Image width 240 mm
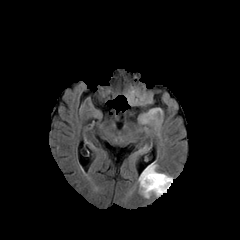
FLAIR MR image.
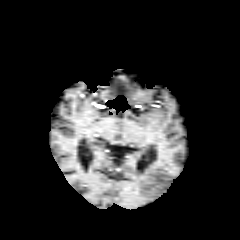
T1-weighted magnetic resonance.
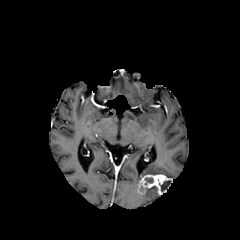
Post-contrast T1-weighted MRI.
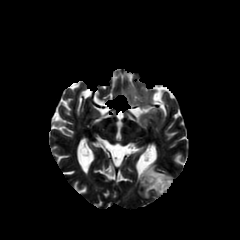
T2-weighted MR of the same slice.
Enhancing tumor: <box>138,174,172,194</box>.
Non-enhancing tumor core: <box>139,186,156,192</box>, <box>161,181,172,191</box>.
Edema: <box>141,189,160,199</box>, <box>137,160,173,183</box>.